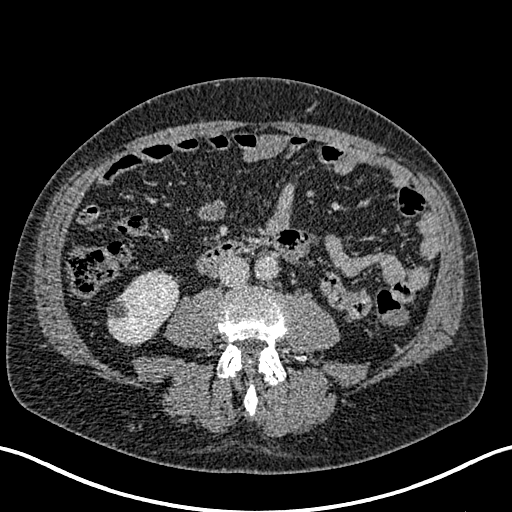
CT slice

Kidney at l=108, t=273, r=178, b=343.